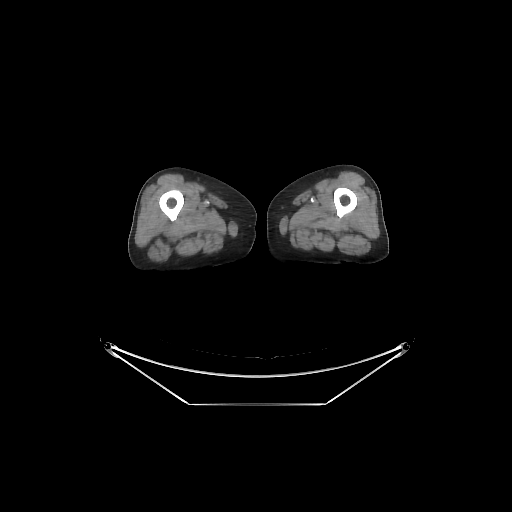
CT. 512x512 px.
Bone: bounding box 159:189:183:220, 334:187:356:218.